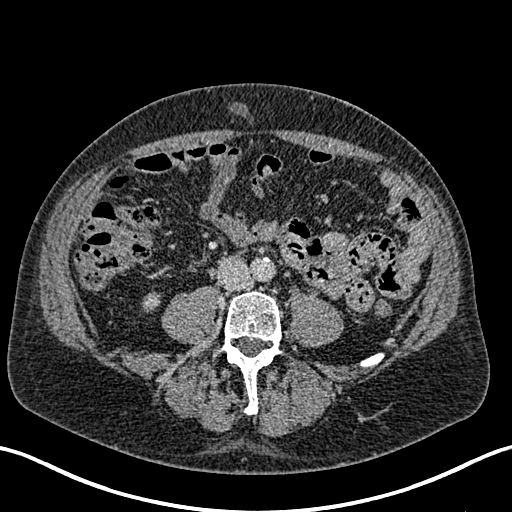
Abdomen; Computed tomography
Annotated regions:
• kidney: <bbox>144, 296, 157, 309</bbox>